FLAIR MR image.
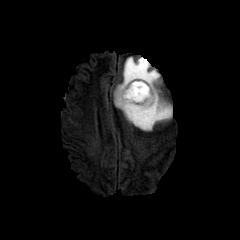
T1-weighted MR image.
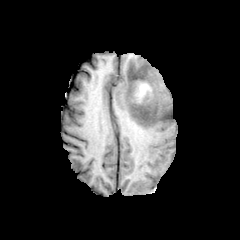
Post-contrast T1-weighted MR.
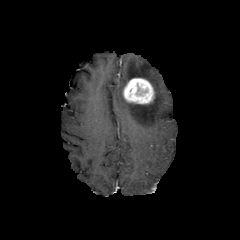
T2-weighted MR.
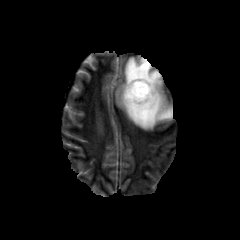
{
  "non-enhancing_tumor_core": [
    "box=[124, 99, 153, 109]"
  ],
  "enhancing_tumor": [
    "box=[123, 77, 153, 103]"
  ],
  "edema": [
    "box=[114, 57, 171, 130]"
  ]
}